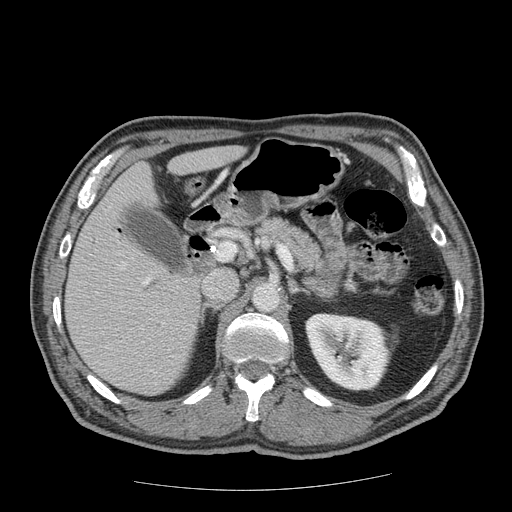
CT scan slice, Abdomen, 512x512
2 pancreas regions are bounded by 252, 216, 323, 276; 338, 278, 363, 295.